MR image | Cardiac | Image size 320x320
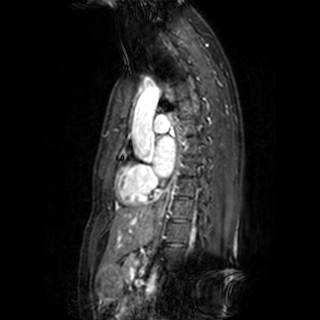
{
  "left_atrium": [
    "154 136 175 176"
  ]
}